FLAIR magnetic resonance.
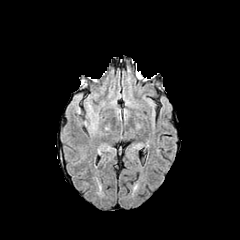
T1-weighted MR.
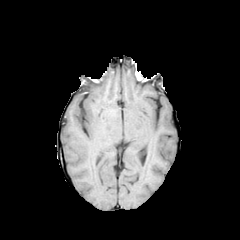
Post-contrast T1-weighted MR.
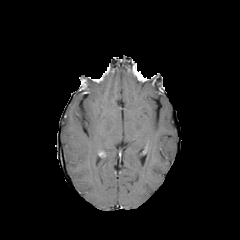
T2-weighted MR image.
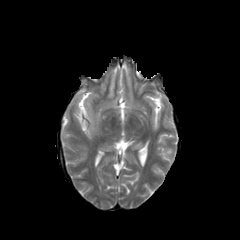
edema: 85, 105, 93, 119